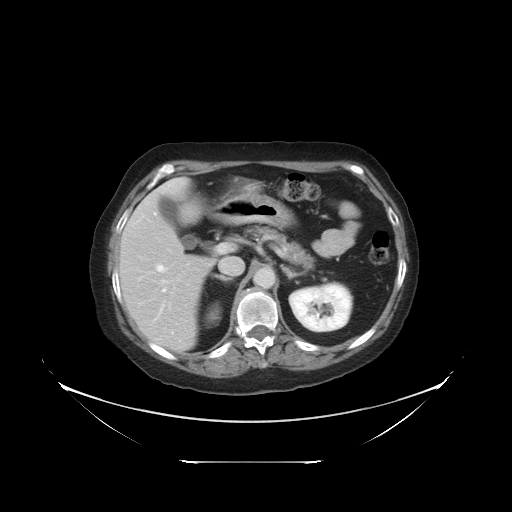

CT. Liver.

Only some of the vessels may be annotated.
hepatic_vessel:
  - [154,305,164,320]
  - [161,280,166,282]
  - [171,330,173,333]
  - [156,264,167,271]
  - [220,256,242,273]
  - [162,289,165,291]